Computed tomography. Slice index 565.

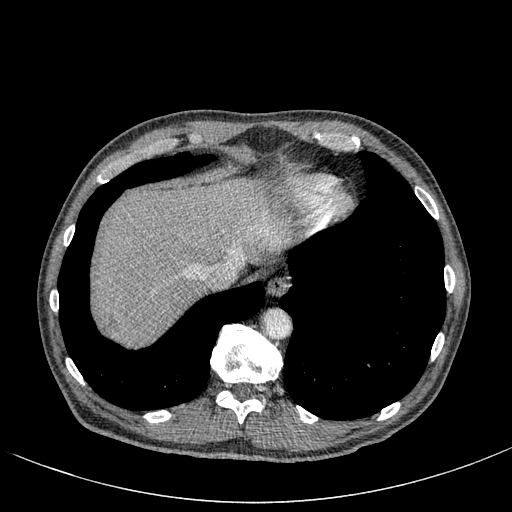 * hepatic lesion: bbox(101, 314, 117, 333)
* liver: bbox(92, 181, 290, 343)